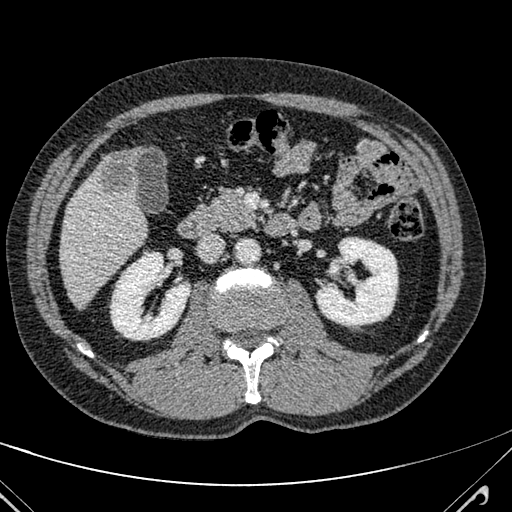 CT image

- focal liver lesion: 100,146,140,193
- liver: 61,155,145,307